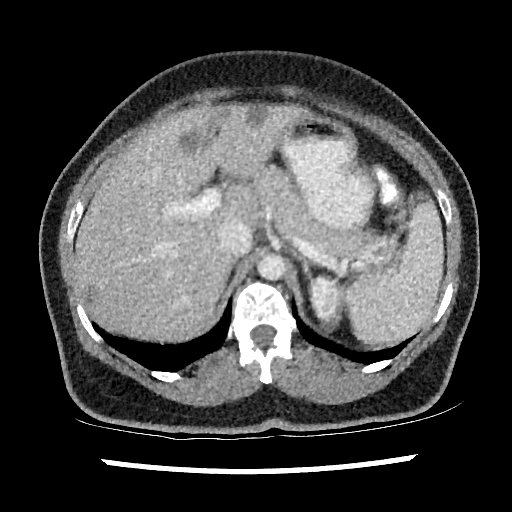

Abdomen; Computed tomography

Segmented structures:
- kidney: rect(313, 278, 337, 317)
- hepatic lesion: rect(80, 286, 97, 309); rect(181, 130, 200, 149); rect(214, 107, 229, 122); rect(246, 105, 267, 124)
- liver: rect(75, 102, 301, 339)